CT scan slice

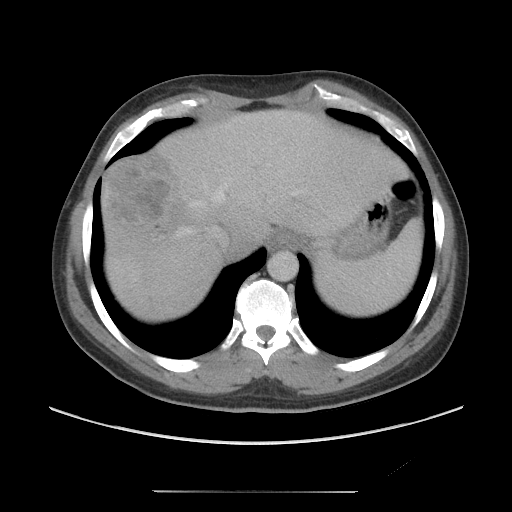 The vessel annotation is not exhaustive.
liver tumor: (107,156,186,235) | hepatic vessel: (192,202,202,204), (212,182,229,202), (272,199,274,200), (175,228,193,236), (289,189,306,195), (204,182,206,191)